Brain | Field of view 240 mm wide, 1.00 mm slice spacing
FLAIR magnetic resonance.
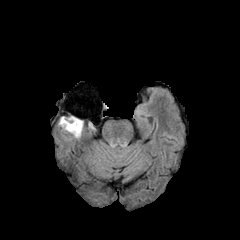
T1-weighted magnetic resonance.
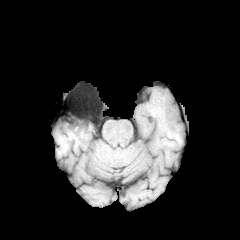
Post-contrast T1-weighted MR image.
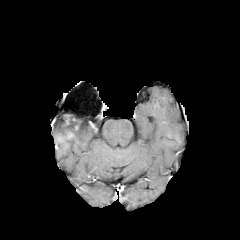
T2-weighted magnetic resonance.
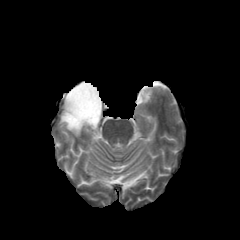
Edema — region(58, 117, 83, 138).
Non-enhancing tumor core — region(61, 114, 83, 127).